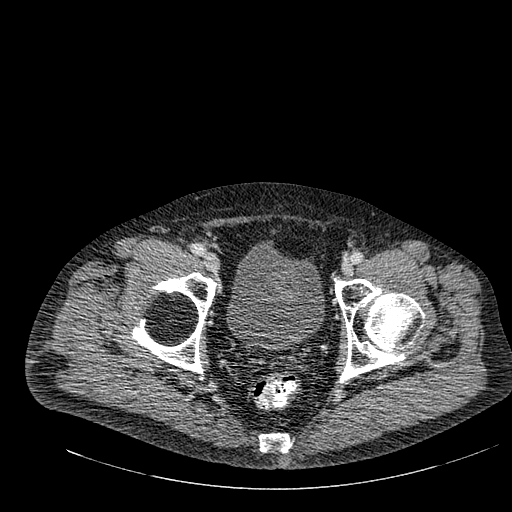 CT slice. Urinary bladder: bounding box [x1=226, y1=241, x2=324, y2=349].